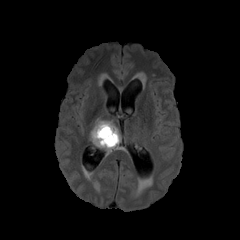
FLAIR MR.
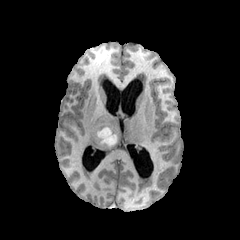
T1-weighted magnetic resonance.
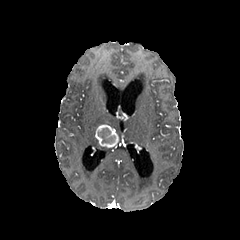
Post-contrast T1-weighted magnetic resonance of the same slice.
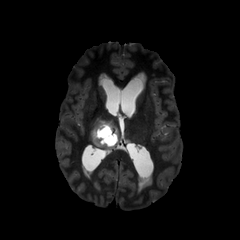
Same slice, T2-weighted MR.
Head.
<segmentation>
  <enhancing_tumor>bbox=[95, 124, 118, 148]</enhancing_tumor>
  <edema>bbox=[89, 118, 120, 152]</edema>
  <non-enhancing_tumor_core>bbox=[97, 127, 115, 144]</non-enhancing_tumor_core>
</segmentation>